FLAIR MR image.
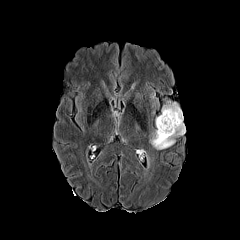
T1-weighted MR image.
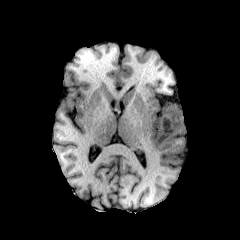
Post-contrast T1-weighted MR.
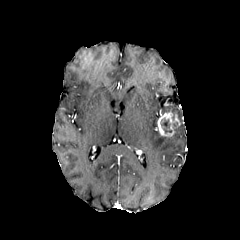
T2-weighted MR.
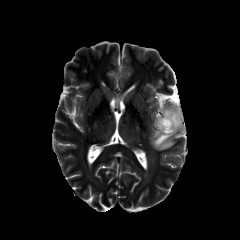
Head
{
  "edema": [
    "[149,103,185,150]"
  ],
  "enhancing_tumor": [
    "[157,111,180,138]"
  ]
}